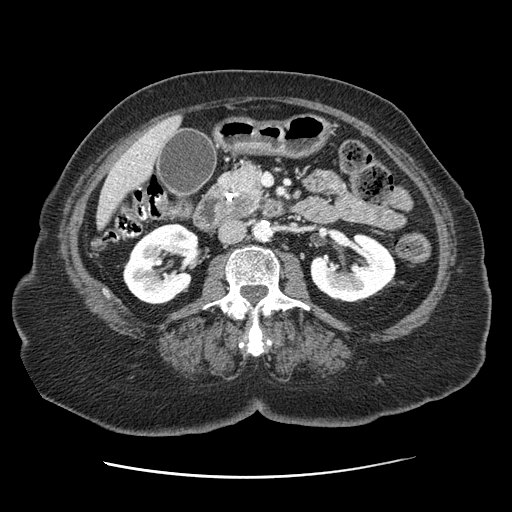

CT image.

The pancreas appears at box=[213, 162, 266, 221]. The pancreatic tumor is located at box=[229, 195, 253, 217].